FLAIR MR.
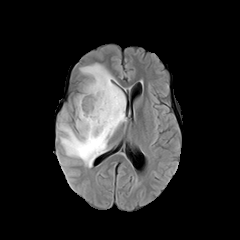
T1-weighted MR.
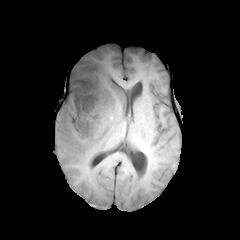
Post-contrast T1-weighted magnetic resonance.
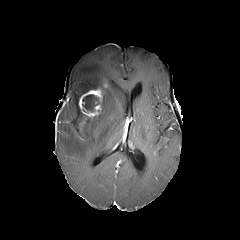
T2-weighted MR.
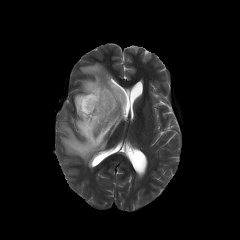
Brain
The enhancing tumor is located at box=[78, 88, 103, 118]. 2 non-enhancing tumor core regions are bounded by box=[76, 82, 107, 134]; box=[82, 94, 97, 110]. 2 edema regions are bounded by box=[57, 63, 126, 167]; box=[76, 108, 81, 129].